FLAIR MR image.
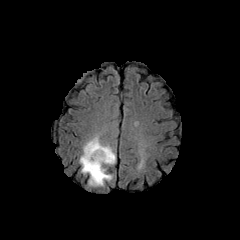
T1-weighted magnetic resonance.
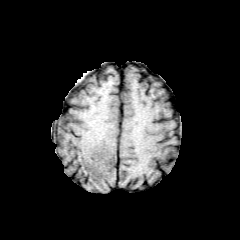
Post-contrast T1-weighted magnetic resonance.
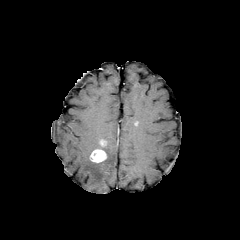
T2-weighted magnetic resonance.
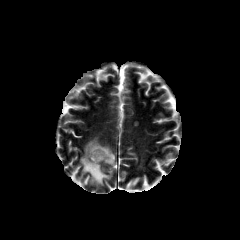
Image size 240x240
Segmented structures:
- enhancing tumor: <bbox>89, 141, 107, 163</bbox>
- edema: <bbox>79, 135, 116, 187</bbox>